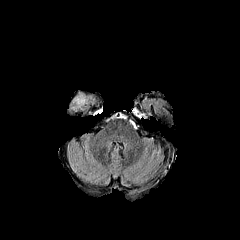
FLAIR MR image.
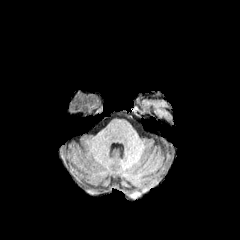
T1-weighted MR.
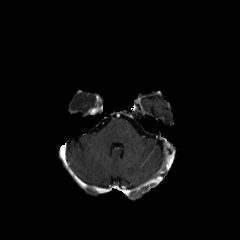
Post-contrast T1-weighted MR of the same slice.
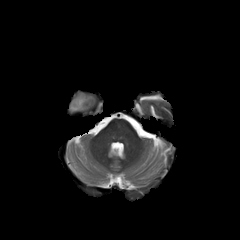
T2-weighted MR image.
edema:
  - [x1=70, y1=92, x2=95, y2=111]